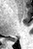
33x49 px, MRI slice, Medial temporal lobe
The posterior hippocampus is at <box>7,38,17,40</box>.